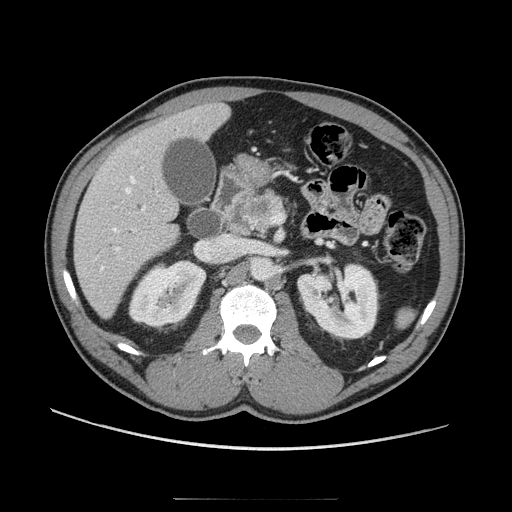 512x512 px; Abdomen; Computed tomography
<segmentation>
  <pancreatic_tumor>[x1=243, y1=197, x2=274, y2=218]</pancreatic_tumor>
  <pancreas>[x1=241, y1=190, x2=285, y2=237]</pancreas>
</segmentation>